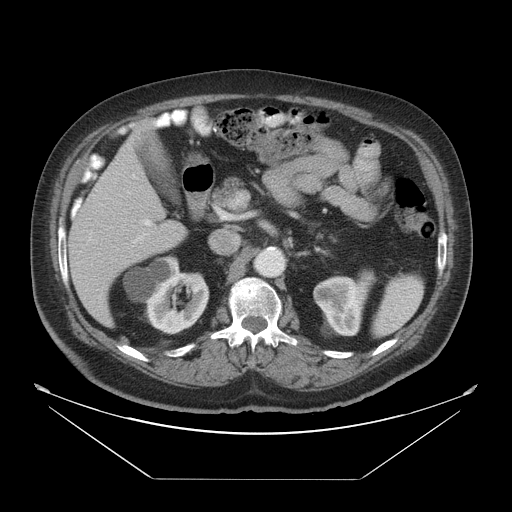
Computed tomography

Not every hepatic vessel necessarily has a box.
Annotated regions:
- hepatic vessel: <bbox>144, 220, 150, 224</bbox>, <bbox>210, 229, 229, 252</bbox>